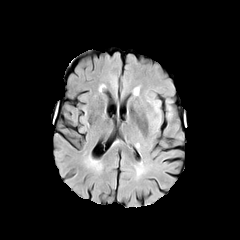
FLAIR magnetic resonance.
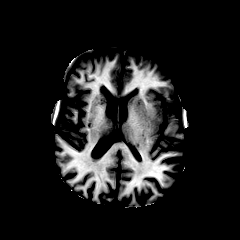
T1-weighted MR.
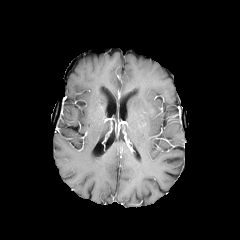
Same slice, post-contrast T1-weighted MR image.
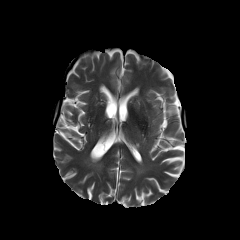
T2-weighted MR image of the same slice.
Brain.
Edema: bounding box 166,101,173,117.